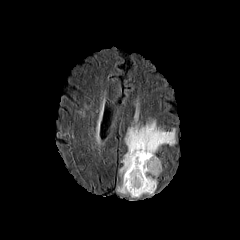
FLAIR MR image.
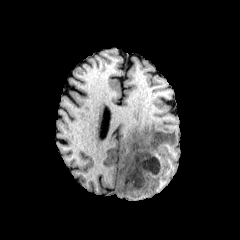
T1-weighted MR image.
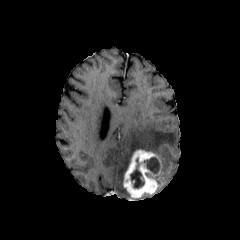
Post-contrast T1-weighted MR image.
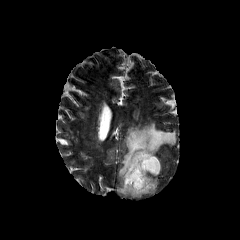
T2-weighted MR image.
The edema is bounded by left=117, top=119, right=175, bottom=195. The enhancing tumor is at left=123, top=149, right=160, bottom=198. 2 non-enhancing tumor core regions are bounded by left=130, top=169, right=145, bottom=189; left=144, top=157, right=161, bottom=175.